CT scan slice; Slice 579 of 630 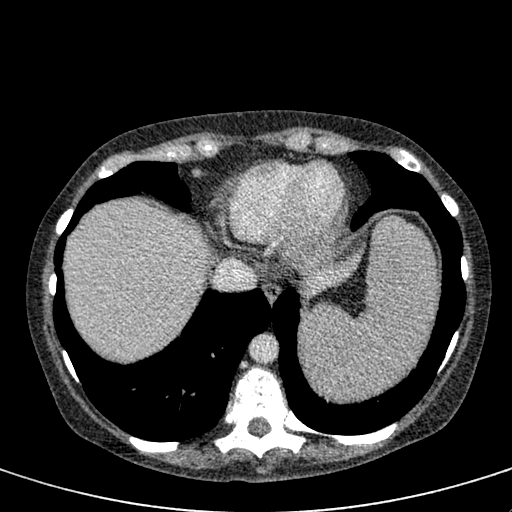

Annotated regions:
* liver: region(64, 200, 210, 359); region(303, 241, 366, 297)